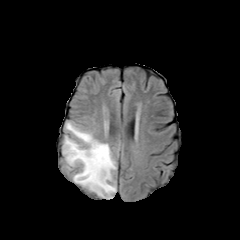
FLAIR MRI.
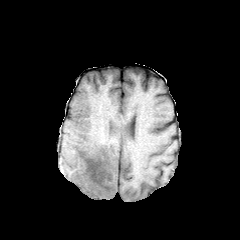
Same slice, T1-weighted MRI.
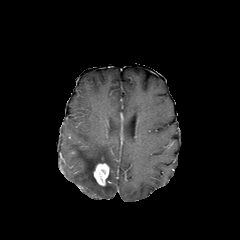
Post-contrast T1-weighted MR of the same slice.
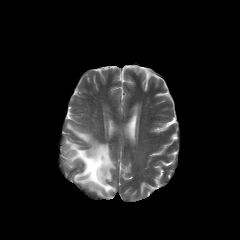
T2-weighted MR image.
Brain, 240x240 px
Enhancing tumor — l=93, t=163, r=109, b=185.
Edema — l=62, t=121, r=117, b=198.
Non-enhancing tumor core — l=100, t=173, r=112, b=190; l=82, t=154, r=109, b=183.